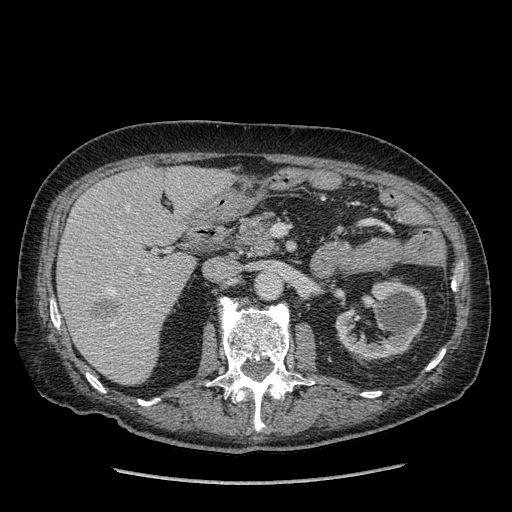
CT image. Findings:
• liver: left=57, top=166, right=232, bottom=385
• hepatic lesion: left=89, top=299, right=120, bottom=321
• kidney: left=335, top=281, right=426, bottom=359; left=362, top=295, right=378, bottom=308